MRI; Medial temporal lobe
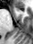 * anterior hippocampus: region(16, 8, 20, 10)